Slice 73 of 155 | Brain
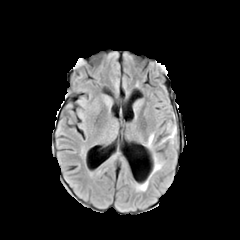
FLAIR MRI.
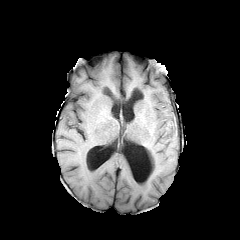
T1-weighted MR image.
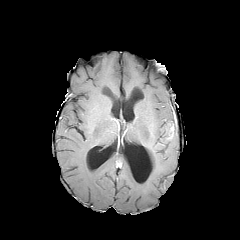
Post-contrast T1-weighted MR image.
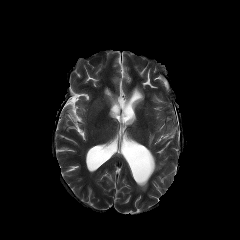
T2-weighted magnetic resonance of the same slice.
Segmented structures:
- edema: 160:121:176:144, 147:132:154:148, 135:153:164:191